Slice 112/155
FLAIR MR.
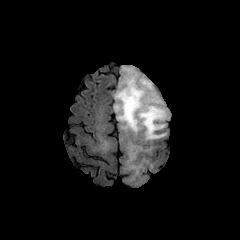
T1-weighted MR.
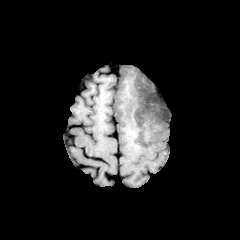
Post-contrast T1-weighted magnetic resonance.
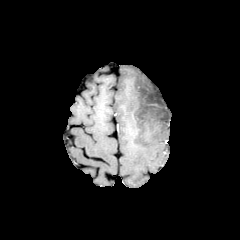
T2-weighted MR.
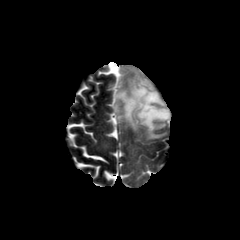
The non-enhancing tumor core appears at {"x1": 125, "y1": 77, "x2": 167, "y2": 123}. The edema lies within {"x1": 112, "y1": 66, "x2": 170, "y2": 147}.